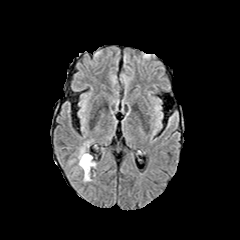
FLAIR MR.
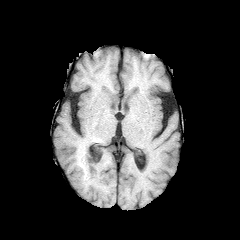
T1-weighted magnetic resonance.
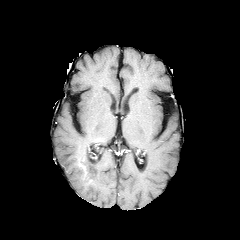
Post-contrast T1-weighted magnetic resonance.
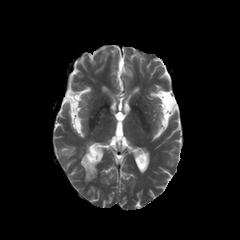
T2-weighted MR.
Image size 240x240, Head
The non-enhancing tumor core appears at bbox=[81, 154, 92, 166]. The edema is bounded by bbox=[78, 147, 96, 180].